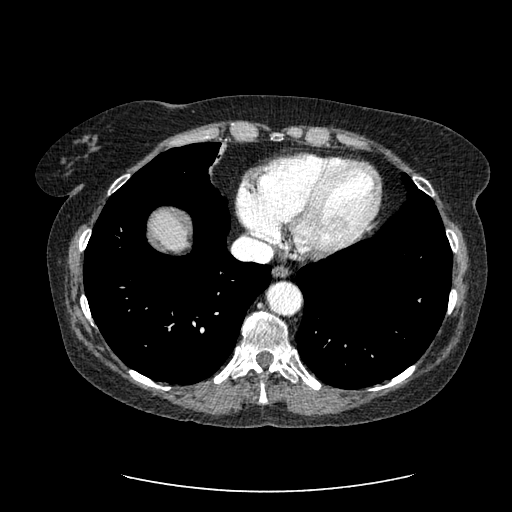 CT image.
The liver is bounded by [150, 210, 187, 253].